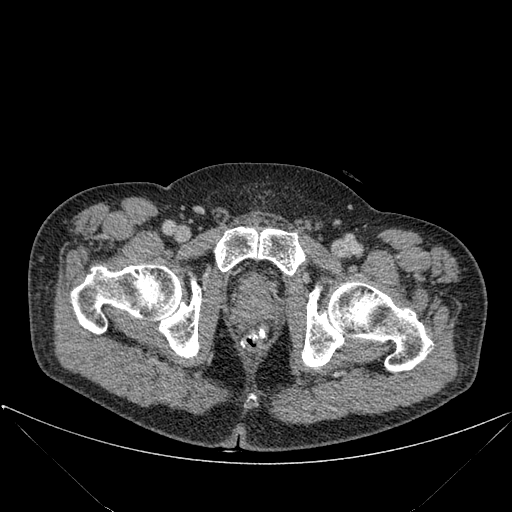 Image size 512x512. CT slice.

3 bone regions appear at (x1=214, y1=227, x2=304, y2=275), (x1=302, y1=282, x2=432, y2=371), (x1=71, y1=265, x2=201, y2=357).